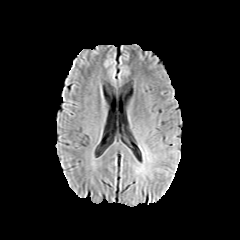
FLAIR magnetic resonance.
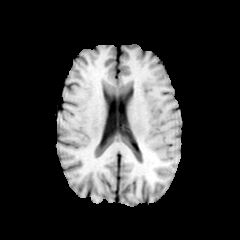
Same slice, T1-weighted MR image.
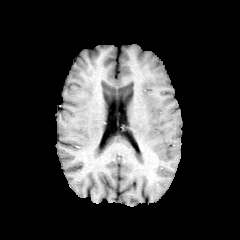
Post-contrast T1-weighted MR image.
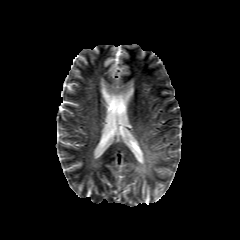
T2-weighted MR.
240x240
Edema: bounding box 142, 152, 149, 161.